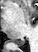
MR; Medial temporal lobe
{"posterior_hippocampus": ["l=12, t=40, r=24, b=45"]}